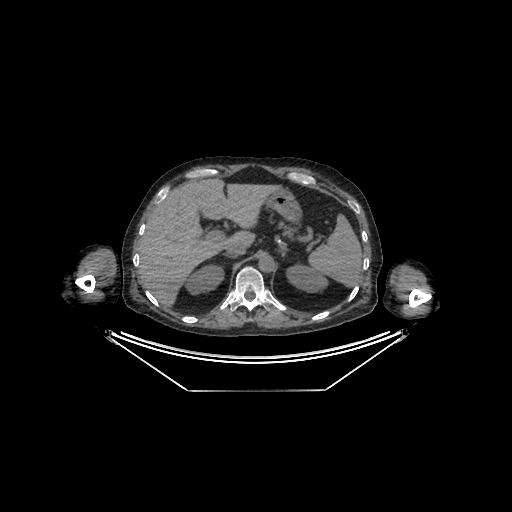
CT image; 512x512
Kidney at x1=286, y1=263, x2=328, y2=292; x1=186, y1=264, x2=224, y2=294.
Liver at x1=136, y1=176, x2=280, y2=306.